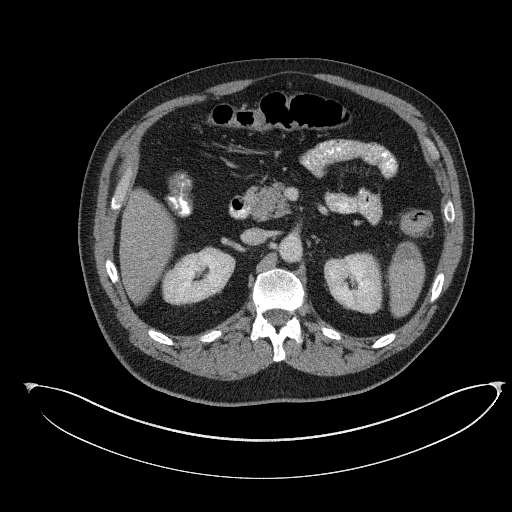
Computed tomography, Abdomen
pancreas:
  - x1=251 y1=183 x2=289 y2=221